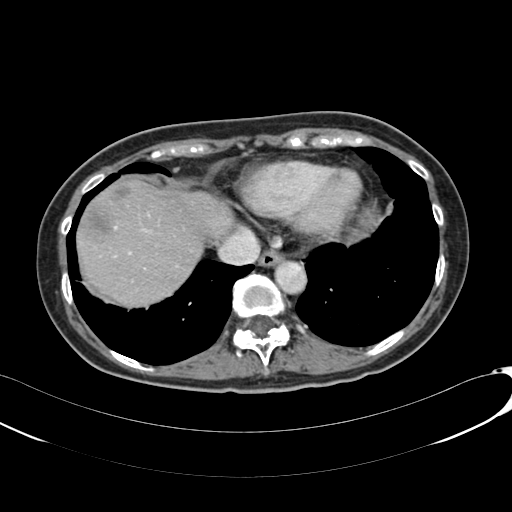

Image size 512x512. Liver. CT. The liver is located at rect(77, 182, 233, 303). 2 focal liver lesion regions are bounded by rect(82, 209, 109, 235); rect(114, 185, 131, 199).